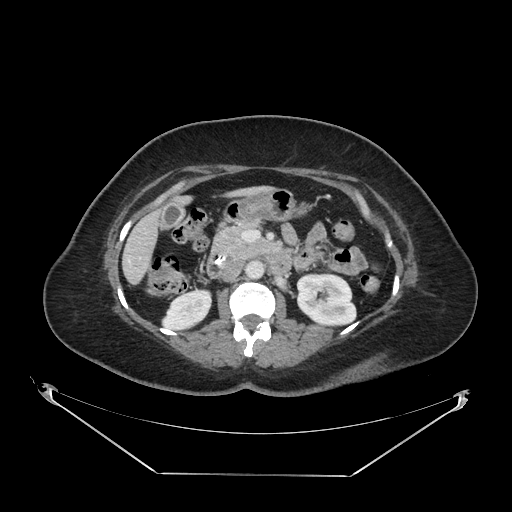 512x512 px; CT scan slice
pancreas:
  - (214, 219, 270, 260)